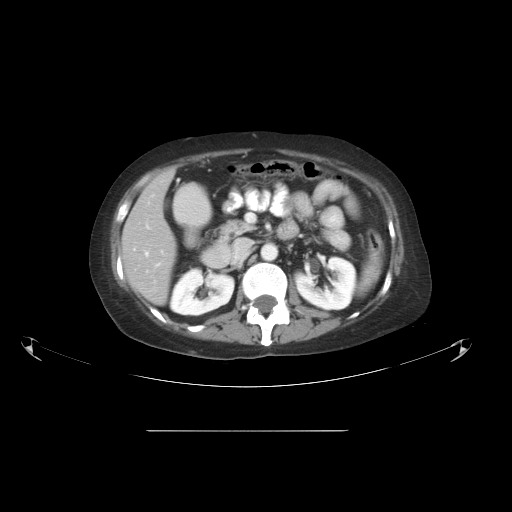 Image size 512x512; CT; Liver
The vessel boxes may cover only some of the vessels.
<segmentation>
  <hepatic_vessel>[x1=145, y1=252, x2=148, y2=255], [x1=161, y1=251, x2=163, y2=253], [x1=146, y1=225, x2=149, y2=229], [x1=156, y1=263, x2=159, y2=265], [x1=146, y1=270, x2=148, y2=271]</hepatic_vessel>
</segmentation>